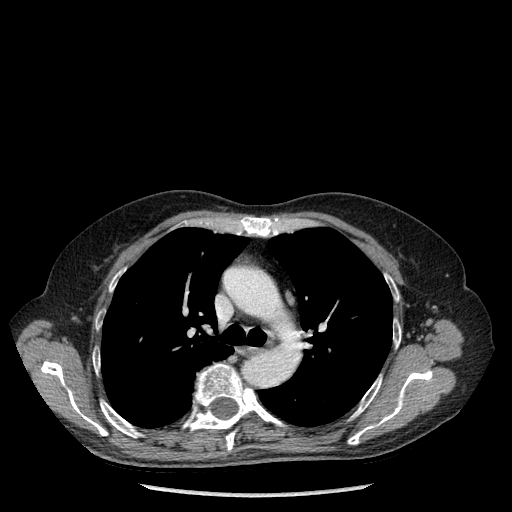
Thorax, Computed tomography, 512x512 px
12 bone regions are located at (100,400,143,437), (168,363,284,436), (109,271,121,291), (233,216,280,236), (348,370,432,444), (393,319,401,348), (384,273,399,301), (351,375,381,418), (92,352,100,373), (226,431,235,450), (40,360,107,435), (95,314,101,329). 2 lung regions are located at (259,227,392,426), (101,227,266,428).